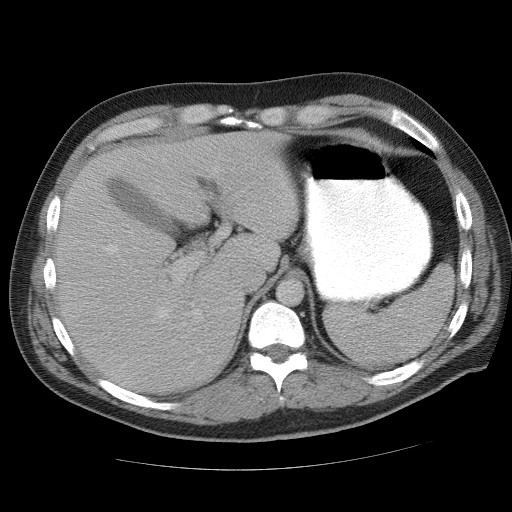

Abdomen. CT.

Spleen — (325,263,453,369).